512x512 px | CT slice | Field of view 340 mm wide, 1.50 mm slice spacing 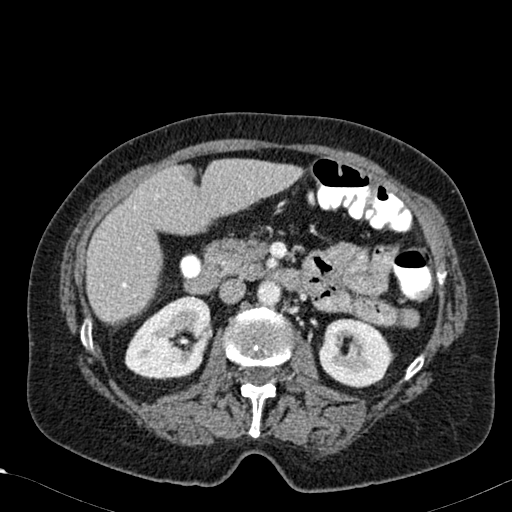

Kidney = bbox(125, 297, 210, 378); bbox(320, 319, 391, 386).
Liver = bbox(88, 161, 299, 321).